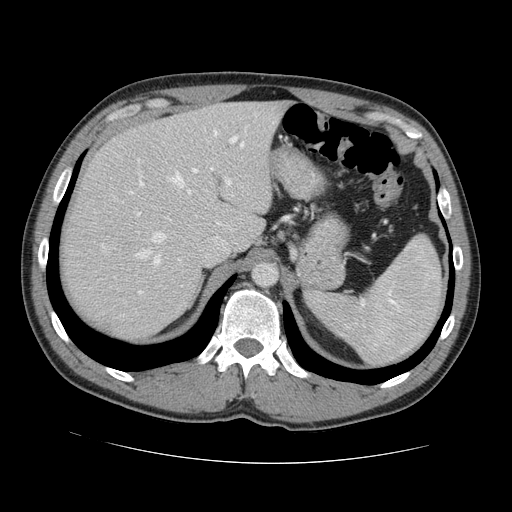 CT image | 512x512 px

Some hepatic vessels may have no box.
<segmentation partial="true">
  <hepatic_vessel shown="15" total="31">(138,171,143,186), (153,255,160,265), (166,173,183,186), (165,217,170,220), (216,221,223,225), (225,193,232,195), (252,113,257,118), (152,232,164,242), (272,120,275,124), (240,142,243,147), (187,190,193,194), (136,249,149,258), (244,124,247,134), (229,136,237,143), (224,177,231,187)</hepatic_vessel>
</segmentation>